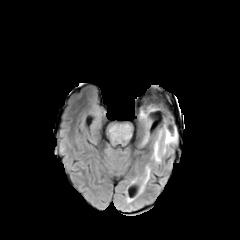
FLAIR MR.
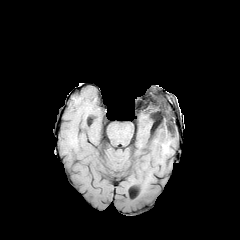
T1-weighted MR image of the same slice.
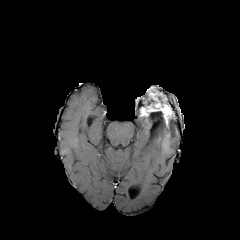
Post-contrast T1-weighted MRI.
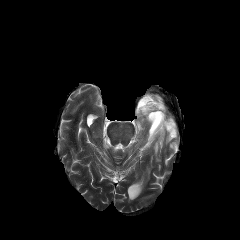
T2-weighted MRI.
Brain
Non-enhancing tumor core: bounding box <box>146,110,172,143</box>, <box>144,99,160,105</box>.
Enhancing tumor: bounding box <box>140,103,171,126</box>.
Edema: bounding box <box>139,167,150,193</box>, <box>142,124,177,162</box>.